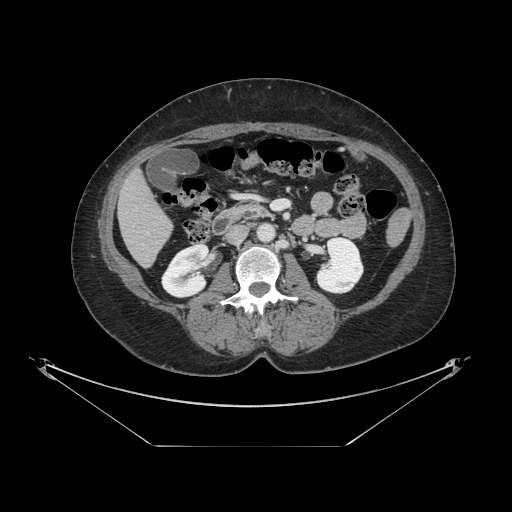 CT image; Abdomen
<segmentation>
  <pancreas>[x1=247, y1=204, x2=270, y2=216]</pancreas>
</segmentation>